Image width 408 mm; CT image

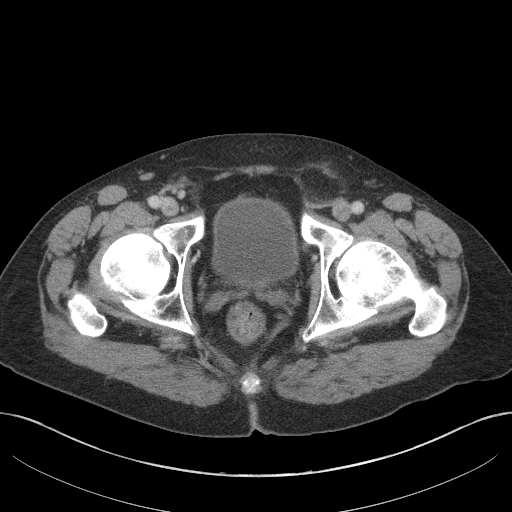 The urinary bladder is located at <bbox>211, 202, 298, 295</bbox>.